Computed tomography. Slice index 614. 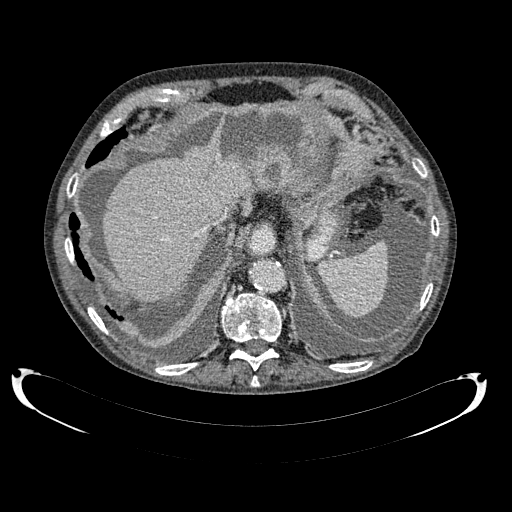

The liver is bounded by left=103, top=143, right=265, bottom=302.